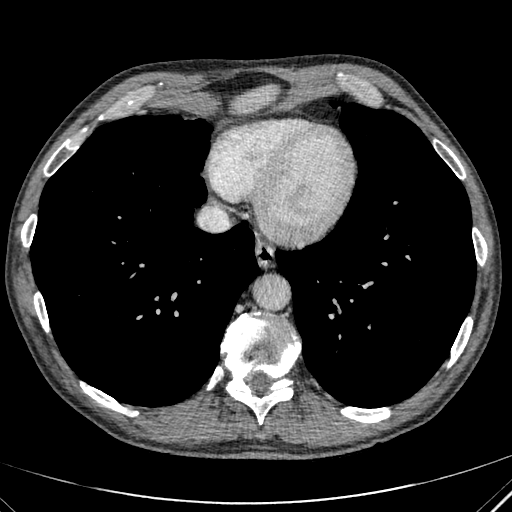

Abdomen, Computed tomography

liver:
  - box=[232, 84, 278, 112]